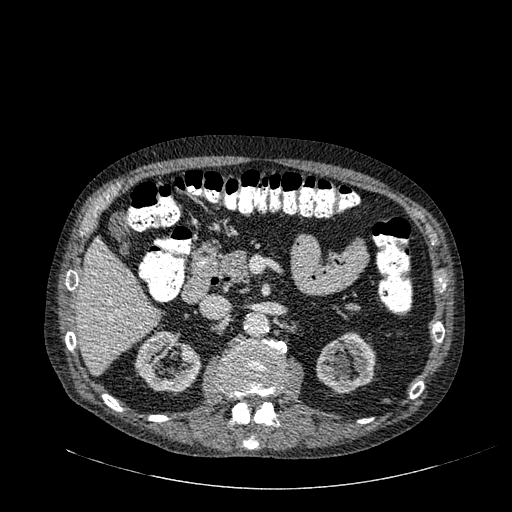 Computed tomography. 512x512.
<segmentation>
  <liver>78, 238, 160, 374</liver>
  <kidney>315, 332, 375, 393; 134, 331, 201, 391</kidney>
</segmentation>